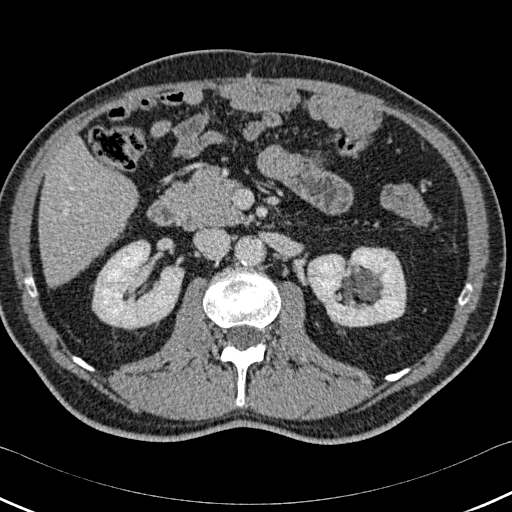
CT slice. Abdomen.
6 bone regions are bounded by <box>203,269,280,329</box>, <box>459,285,471,304</box>, <box>221,343,265,406</box>, <box>25,278,35,296</box>, <box>73,357,93,370</box>, <box>386,369,408,380</box>. The liver lies within <box>39,142,137,284</box>. 2 kidney regions are bounded by <box>308,248,405,326</box>, <box>93,241,183,327</box>.